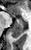 MRI slice | Hippocampus

anterior hippocampus: bbox(11, 14, 14, 16) | posterior hippocampus: bbox(10, 19, 23, 38)